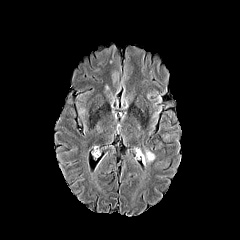
FLAIR MRI.
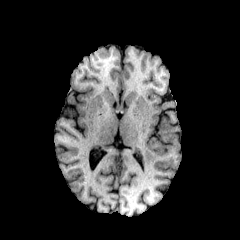
T1-weighted MR image.
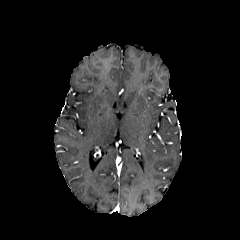
Post-contrast T1-weighted MR image.
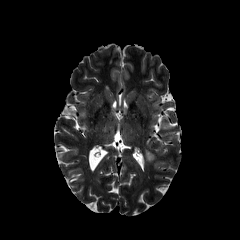
Same slice, T2-weighted MR image.
Brain
edema: {"x1": 143, "y1": 148, "x2": 155, "y2": 163}